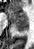

MRI; Medial temporal lobe

<segmentation>
  <posterior_hippocampus>left=13, top=24, right=27, bottom=31</posterior_hippocampus>
  <anterior_hippocampus>left=8, top=8, right=27, bottom=23</anterior_hippocampus>
</segmentation>